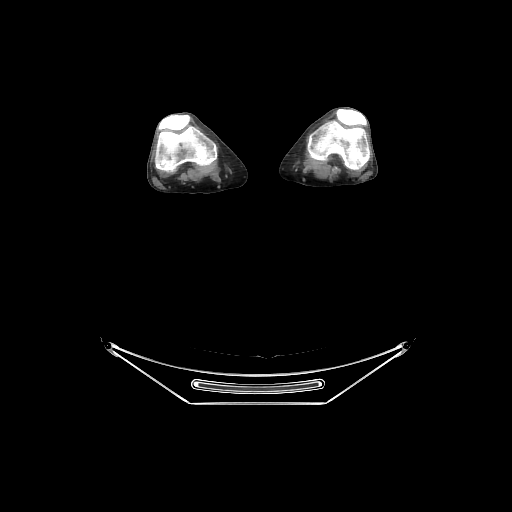

Computed tomography. 512x512 px.

- bone: x1=308, y1=109, x2=369, y2=169; x1=155, y1=115, x2=216, y2=172